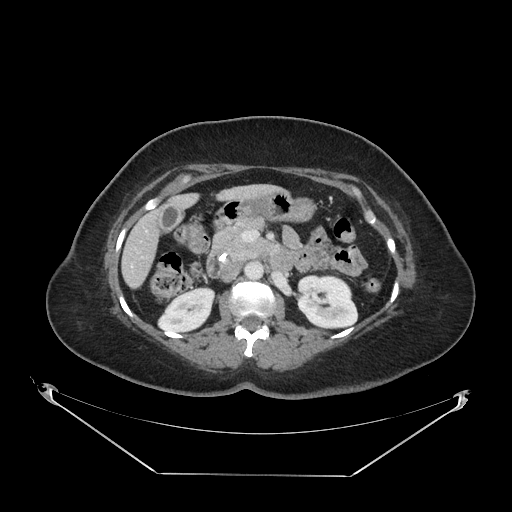

CT
- pancreas: x1=214, y1=217, x2=267, y2=264